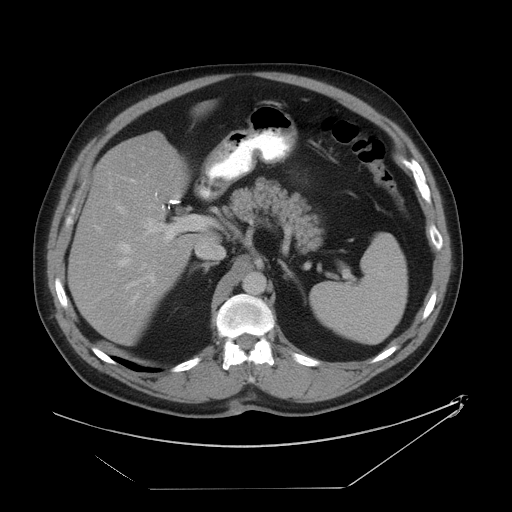 512x512 px; CT
Spleen: bounding box left=310, top=233, right=406, bottom=343.